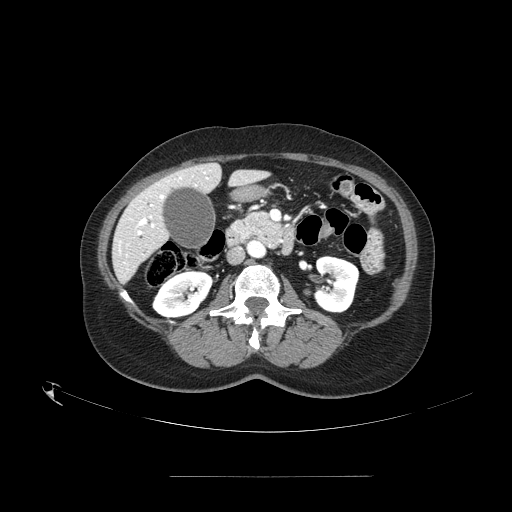

Image size 512x512 | CT slice
pancreas: <bbox>235, 212, 281, 248</bbox>